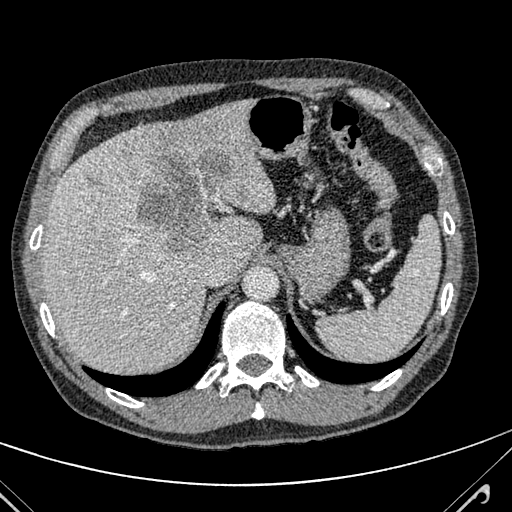
Liver, 512x512, CT image

Segmented structures:
- liver: rect(43, 98, 275, 372)
- focal liver lesion: rect(137, 144, 230, 259); rect(88, 178, 97, 184)